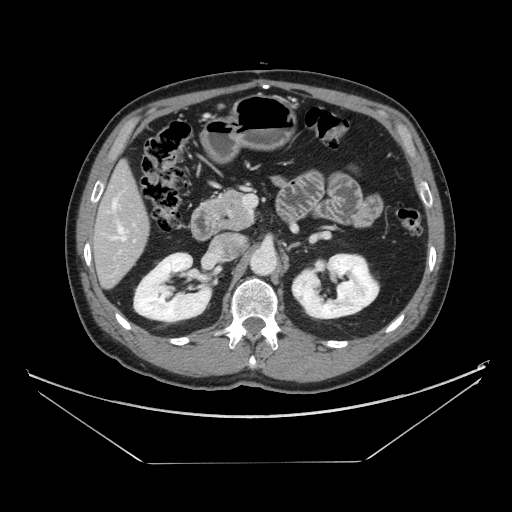
CT image, Image size 512x512
Segmented structures:
- pancreas: (217, 189, 249, 228)